FLAIR MRI.
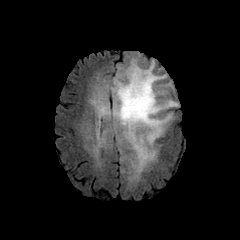
T1-weighted MR image.
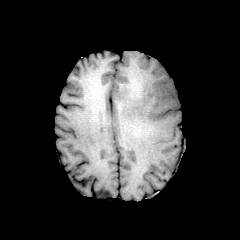
Post-contrast T1-weighted MR.
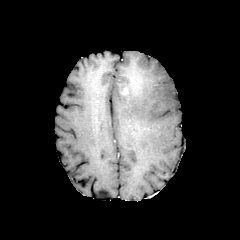
T2-weighted MRI.
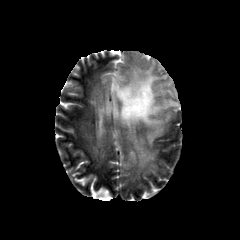
Head
edema:
  - (95,58,177,169)
non-enhancing_tumor_core:
  - (123,63,146,95)
  - (125,121,139,139)